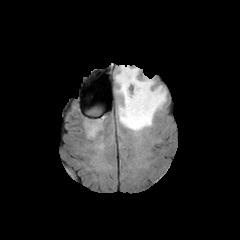
FLAIR MR.
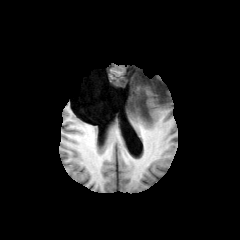
T1-weighted MR.
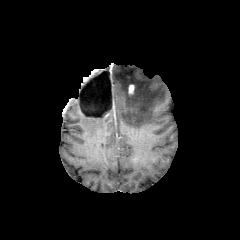
Same slice, post-contrast T1-weighted magnetic resonance.
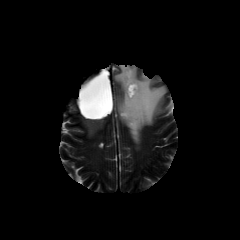
Same slice, T2-weighted MR image.
240x240 px
Non-enhancing tumor core = [124, 82, 135, 96].
Enhancing tumor = [128, 85, 134, 93].
Edema = [114, 66, 166, 135].